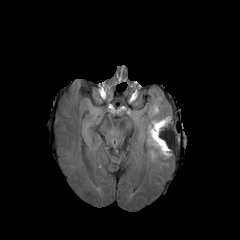
FLAIR MR.
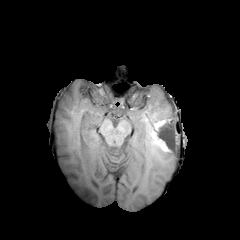
T1-weighted magnetic resonance.
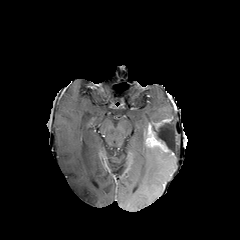
Post-contrast T1-weighted magnetic resonance of the same slice.
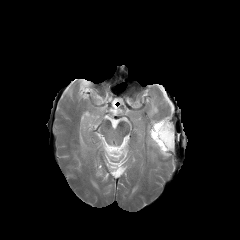
T2-weighted magnetic resonance of the same slice.
enhancing_tumor:
  - x1=148 y1=124 x2=167 y2=152
  - x1=154 y1=119 x2=169 y2=127
edema:
  - x1=148 y1=146 x2=171 y2=162
  - x1=148 y1=99 x2=170 y2=124
  - x1=139 y1=126 x2=147 y2=138
non-enhancing_tumor_core:
  - x1=150 y1=122 x2=173 y2=150